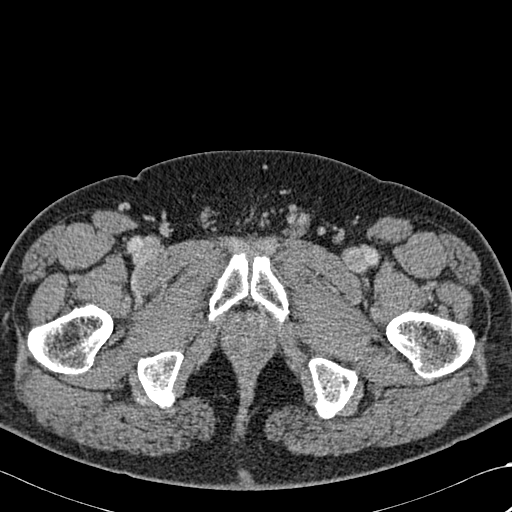

CT

<segmentation>
  <bone>box=[28, 305, 112, 374]; box=[138, 351, 183, 407]; box=[386, 311, 474, 378]; box=[309, 358, 357, 418]; box=[209, 253, 287, 321]</bone>
</segmentation>